CT

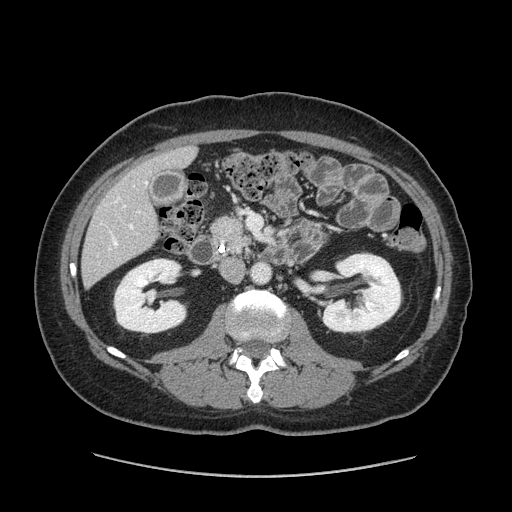 The pancreas appears at <box>211,216,247,242</box>.